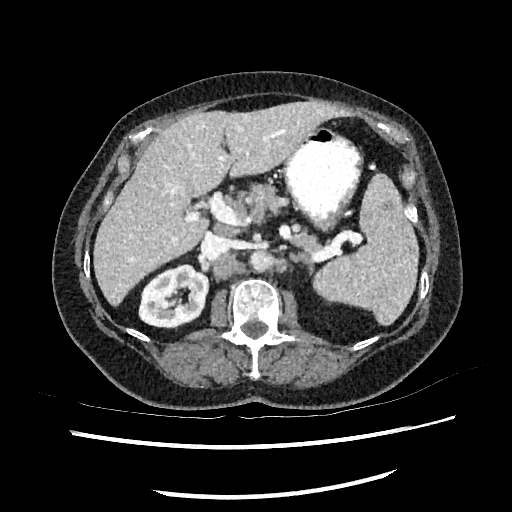

CT.
Kidney at [x1=139, y1=265, x2=207, y2=326].
Liver at [x1=93, y1=101, x2=345, y2=304].